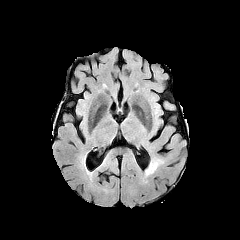
FLAIR magnetic resonance.
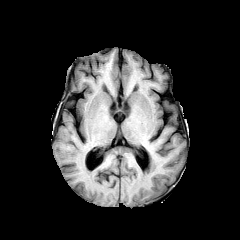
T1-weighted MR.
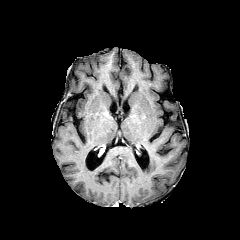
Same slice, post-contrast T1-weighted MRI.
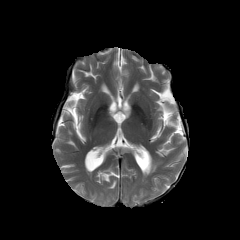
T2-weighted MR.
240x240 px
Segmented structures:
- edema: box(145, 158, 163, 176)